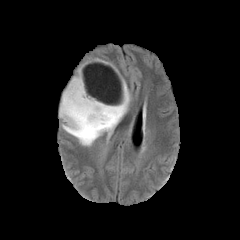
FLAIR magnetic resonance.
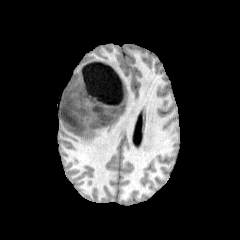
T1-weighted MRI.
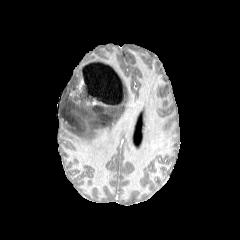
Same slice, post-contrast T1-weighted MRI.
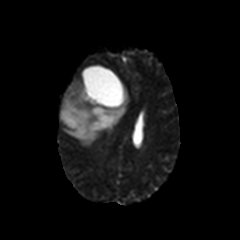
Same slice, T2-weighted magnetic resonance.
Image size 240x240 | Head
Edema at box(58, 69, 131, 145).
Non-enhancing tumor core at box(61, 108, 83, 131); box(71, 82, 115, 124).